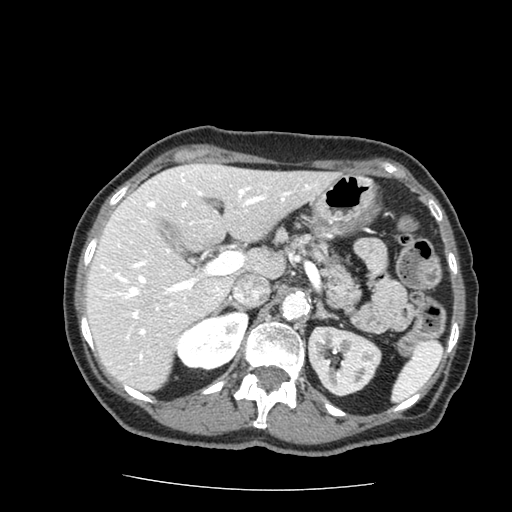 CT
Findings:
- pancreas: 291,234,362,310